FLAIR magnetic resonance.
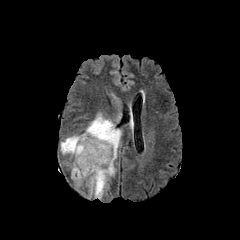
T1-weighted MR.
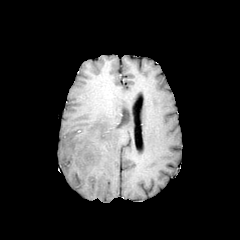
Post-contrast T1-weighted MR.
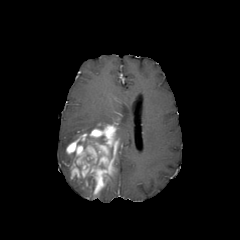
T2-weighted magnetic resonance.
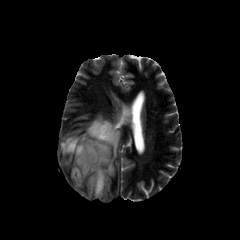
240x240 px
<segmentation>
  <non-enhancing_tumor_core><bbox>77, 132, 105, 148</bbox></non-enhancing_tumor_core>
  <edema><bbox>129, 117, 133, 136</bbox>, <bbox>60, 135, 79, 157</bbox>, <bbox>85, 112, 112, 132</bbox>, <bbox>88, 176, 93, 198</bbox>, <bbox>94, 183, 108, 199</bbox>, <bbox>73, 176, 87, 187</bbox>, <bbox>116, 128, 122, 143</bbox></edema>
  <enhancing_tumor><bbox>66, 122, 119, 195</bbox></enhancing_tumor>
</segmentation>